Image width 350 mm. CT image. 512x512 px. 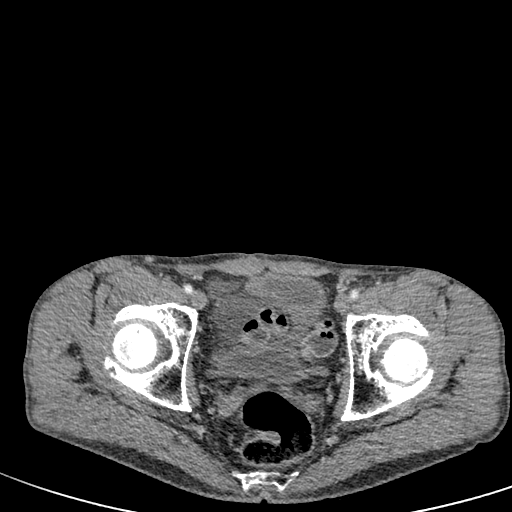
* urinary bladder: [x1=245, y1=273, x2=324, y2=390], [x1=208, y1=342, x2=255, y2=384]